FLAIR MRI.
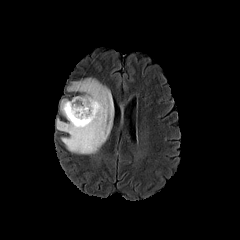
T1-weighted MR image.
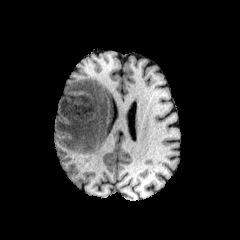
Post-contrast T1-weighted magnetic resonance.
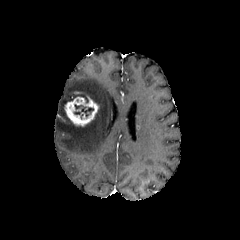
T2-weighted MRI.
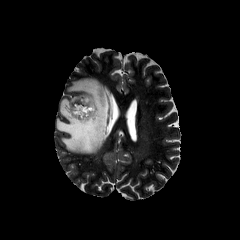
Head
Enhancing tumor = bbox(64, 96, 98, 126).
Edema = bbox(56, 78, 113, 155); bbox(60, 97, 68, 117).